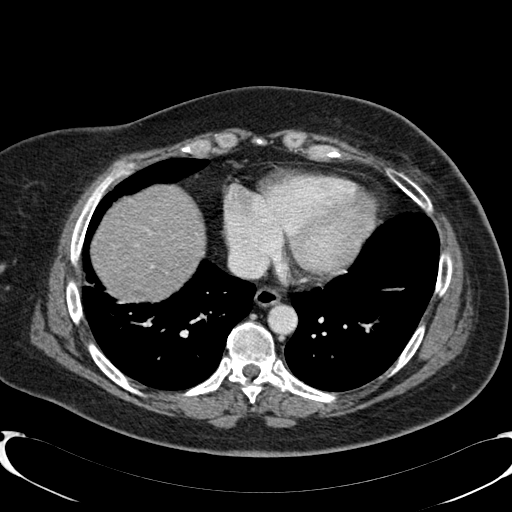

Liver. CT image.

The liver is bounded by <box>91,185,205,300</box>.